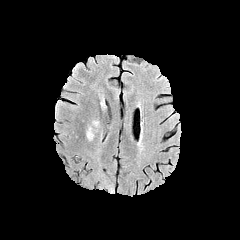
FLAIR MR.
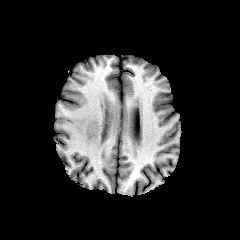
T1-weighted magnetic resonance.
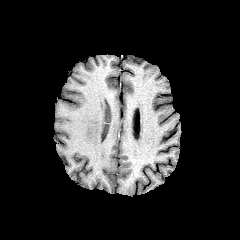
Post-contrast T1-weighted MR image of the same slice.
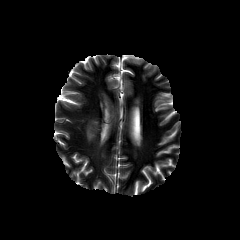
T2-weighted MR of the same slice.
Head
The edema is bounded by <bbox>86, 126, 94, 140</bbox>.